FLAIR MR image.
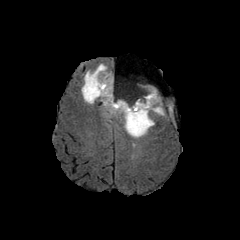
T1-weighted MR.
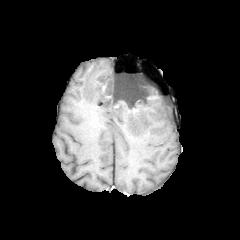
Post-contrast T1-weighted magnetic resonance.
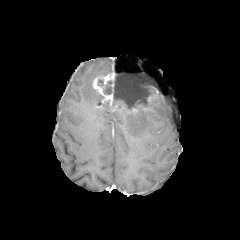
T2-weighted MR image.
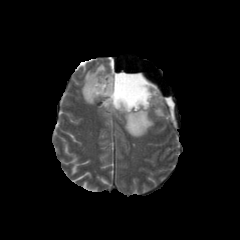
Brain
<segmentation>
  <edema>box=[80, 62, 111, 103]; box=[101, 87, 165, 137]; box=[114, 74, 119, 91]</edema>
  <enhancing_tumor>box=[92, 72, 113, 105]</enhancing_tumor>
  <non-enhancing_tumor_core>box=[103, 79, 149, 114]</non-enhancing_tumor_core>
</segmentation>